CT scan slice, Slice 250 of 461, Image size 512x512, Field of view 432x432 mm
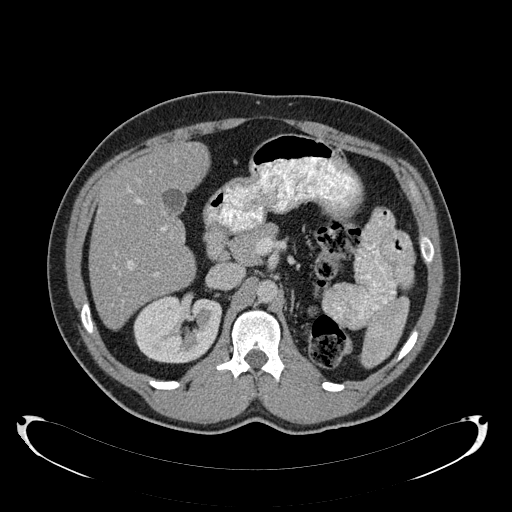

The liver is bounded by 89, 143, 208, 328. The kidney is located at 134, 295, 221, 362.